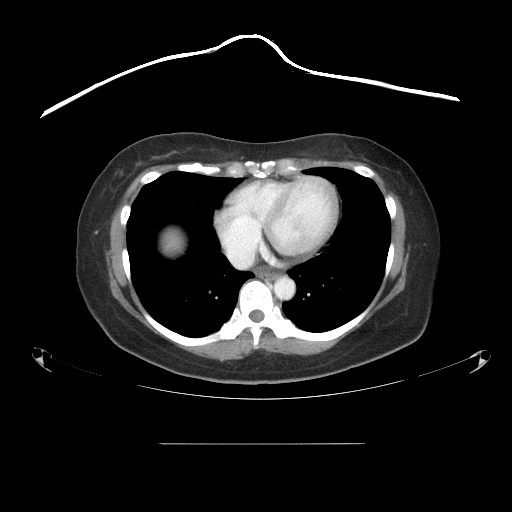

CT scan slice

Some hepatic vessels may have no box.
The hepatic vessel is bounded by (227, 249, 255, 267).